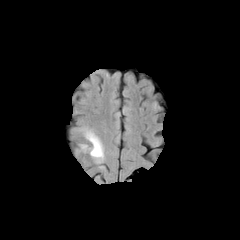
FLAIR MR image.
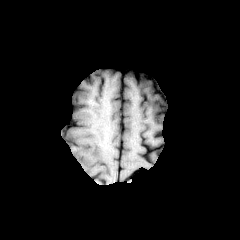
T1-weighted MR image of the same slice.
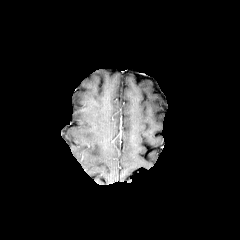
Post-contrast T1-weighted MRI of the same slice.
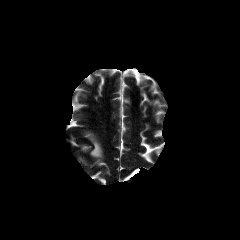
T2-weighted MR.
Head
Edema: (87, 134, 102, 157).